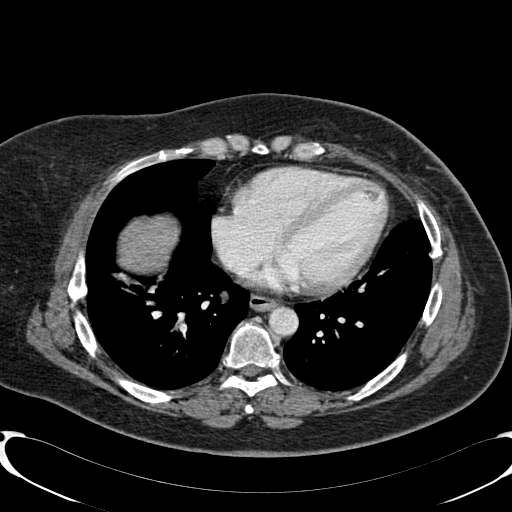

Abdomen | Computed tomography
{"liver": ["118:213:177:273"]}